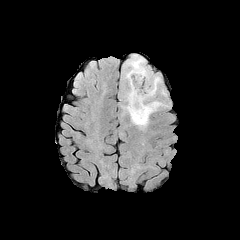
FLAIR MR image.
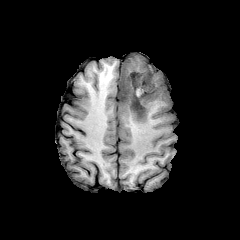
T1-weighted MR image.
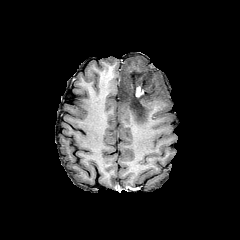
Post-contrast T1-weighted MRI of the same slice.
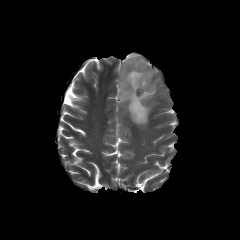
T2-weighted MR.
240x240.
edema: rect(120, 54, 161, 127) | non-enhancing tumor core: rect(128, 70, 151, 114); rect(121, 88, 128, 98) | enhancing tumor: rect(136, 86, 143, 96)